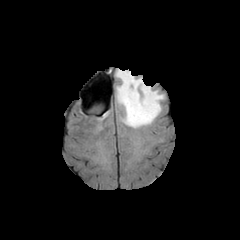
FLAIR MR.
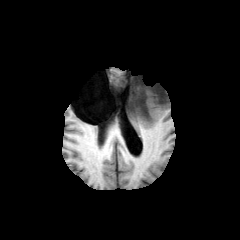
Same slice, T1-weighted magnetic resonance.
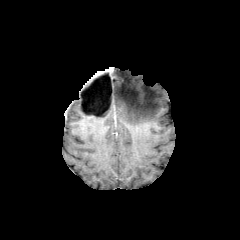
Post-contrast T1-weighted magnetic resonance.
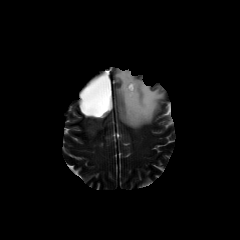
T2-weighted MR of the same slice.
Brain
The edema is located at x1=116 y1=70 x2=163 y2=128.